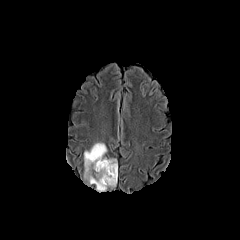
FLAIR magnetic resonance.
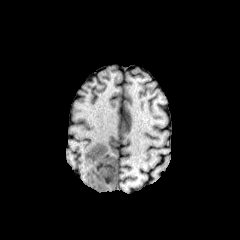
T1-weighted MR.
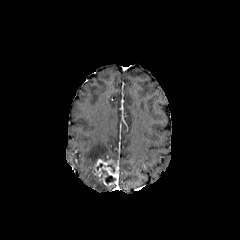
Same slice, post-contrast T1-weighted magnetic resonance.
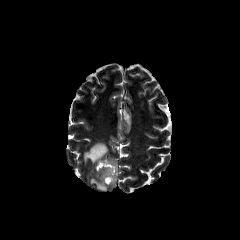
T2-weighted MR image of the same slice.
Head
edema:
  - (83,142,107,189)
non-enhancing_tumor_core:
  - (101,169,115,184)
enhancing_tumor:
  - (93,158,117,183)